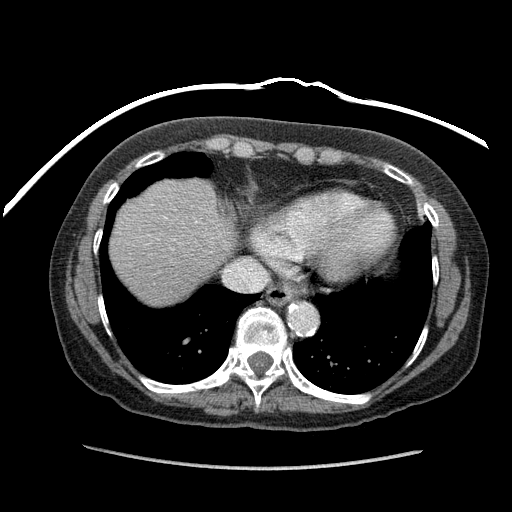
CT

The liver lies within [x1=111, y1=178, x2=237, y2=304].